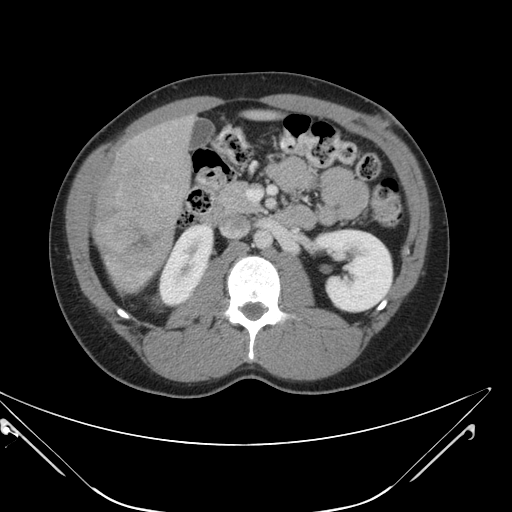

Computed tomography; 512x512; Liver
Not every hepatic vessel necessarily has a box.
<segmentation>
  <hepatic_vessel>(165,186,167,188)</hepatic_vessel>
  <liver_tumor>(95,208,173,290)</liver_tumor>
</segmentation>